Slice 39 of 144 | CT scan slice | 512x512 px | Abdomen
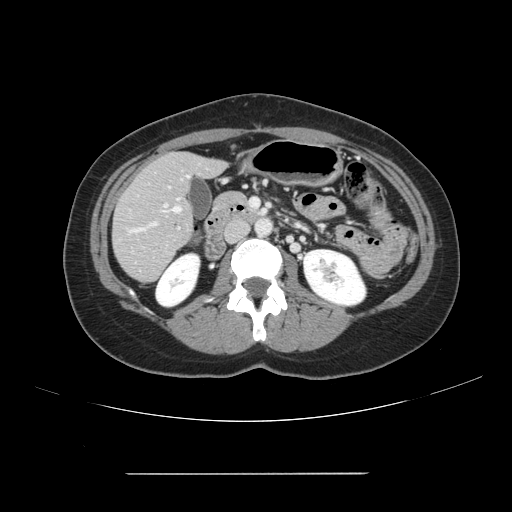
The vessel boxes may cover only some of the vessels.
Findings:
• hepatic vessel: (164, 204, 166, 205), (151, 222, 156, 225), (173, 206, 180, 211), (130, 228, 144, 232)